Slice index 188; CT slice
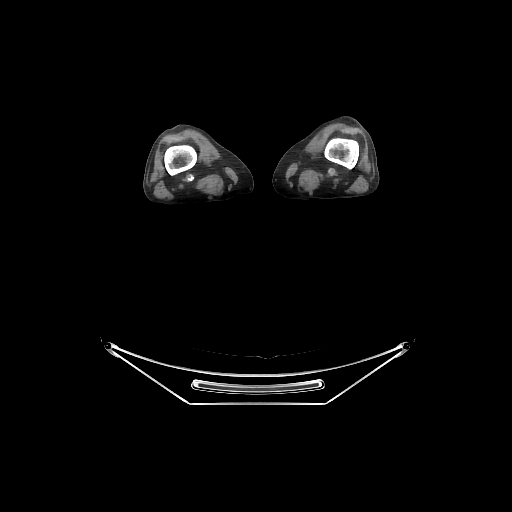
2 bone regions are bounded by left=324, top=138, right=358, bottom=168; left=164, top=145, right=196, bottom=175.